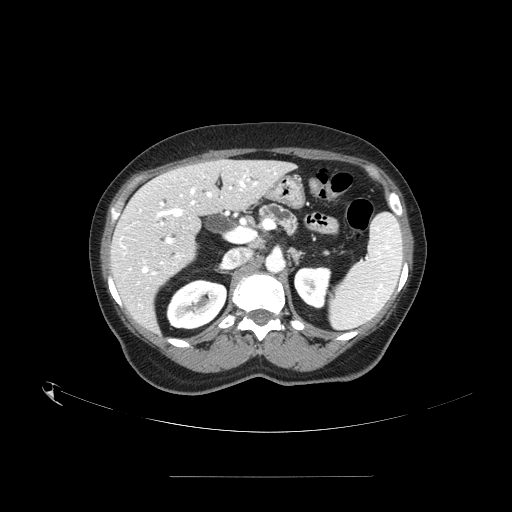 Computed tomography

The pancreas is bounded by (left=258, top=204, right=299, bottom=236).